Brain
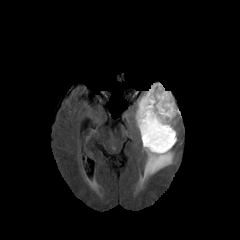
FLAIR MR image.
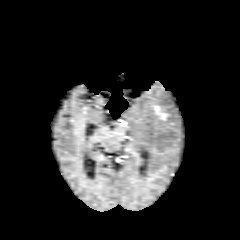
T1-weighted MRI.
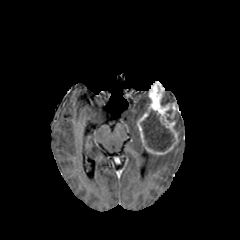
Same slice, post-contrast T1-weighted magnetic resonance.
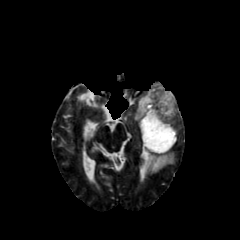
T2-weighted MR image.
3 non-enhancing tumor core regions appear at x1=141 y1=110 x2=174 y2=151, x1=162 y1=94 x2=172 y2=104, x1=140 y1=96 x2=150 y2=115. 2 edema regions are located at x1=139 y1=150 x2=175 y2=184, x1=134 y1=91 x2=148 y2=121. The enhancing tumor is at x1=136 y1=82 x2=181 y2=155.